Computed tomography, Field of view 360 mm wide, 5.00 mm slice spacing, Liver 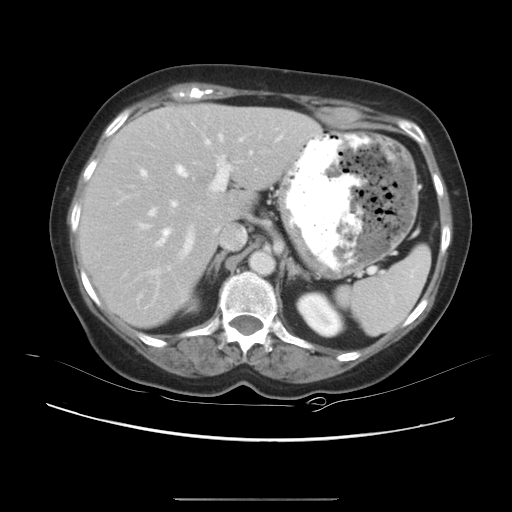

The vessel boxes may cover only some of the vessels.
Most prominent 15 of 18 hepatic vessel regions: left=218, top=134, right=223, bottom=141; left=175, top=164, right=187, bottom=177; left=275, top=136, right=282, bottom=141; left=215, top=228, right=218, bottom=231; left=139, top=224, right=149, bottom=229; left=147, top=269, right=159, bottom=296; left=140, top=169, right=146, bottom=177; left=239, top=136, right=245, bottom=141; left=179, top=225, right=193, bottom=257; left=209, top=156, right=231, bottom=191; left=171, top=201, right=176, bottom=206; left=148, top=208, right=155, bottom=216; left=138, top=295, right=141, bottom=300; left=202, top=135, right=210, bottom=145; left=156, top=228, right=172, bottom=246.